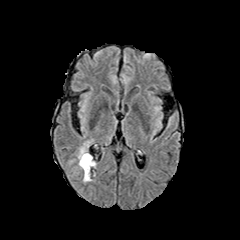
FLAIR MRI.
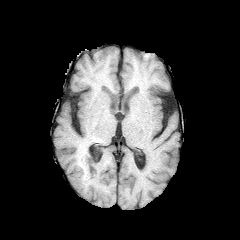
T1-weighted MR image.
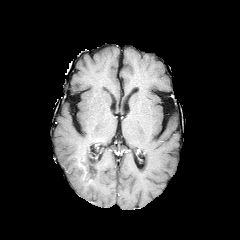
Same slice, post-contrast T1-weighted MRI.
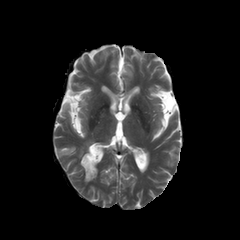
Same slice, T2-weighted MR.
Brain
non-enhancing_tumor_core:
  - box(80, 154, 93, 166)
edema:
  - box(77, 141, 96, 181)